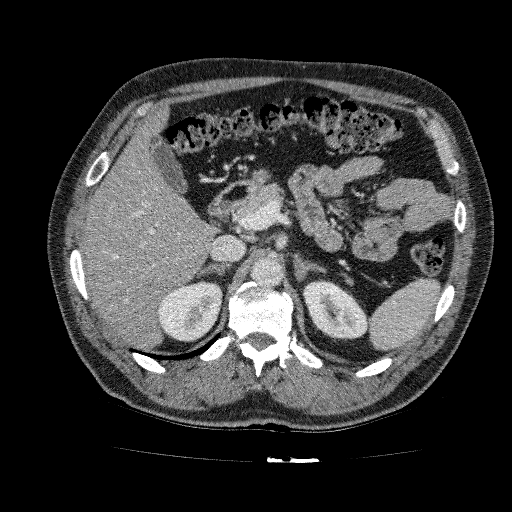
CT slice

<segmentation>
  <liver>x1=81 y1=106 x2=220 y2=349</liver>
  <kidney>x1=157 y1=282 x2=221 y2=340, x1=304 y1=282 x2=366 y2=337</kidney>
</segmentation>